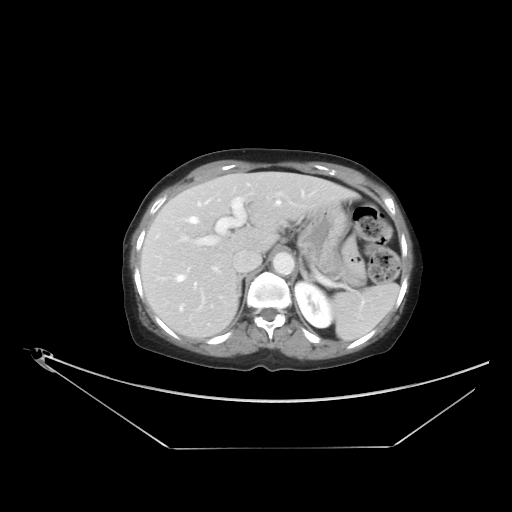
Liver | CT
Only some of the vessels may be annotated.
Segmented structures:
- hepatic vessel: {"x1": 276, "y1": 200, "x2": 280, "y2": 204}, {"x1": 231, "y1": 197, "x2": 243, "y2": 206}, {"x1": 192, "y1": 230, "x2": 219, "y2": 245}, {"x1": 194, "y1": 218, "x2": 196, "y2": 221}, {"x1": 177, "y1": 275, "x2": 184, "y2": 280}, {"x1": 211, "y1": 266, "x2": 218, "y2": 272}, {"x1": 192, "y1": 281, "x2": 204, "y2": 308}